FLAIR MR image.
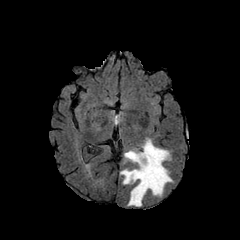
T1-weighted MRI.
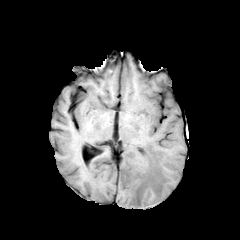
Post-contrast T1-weighted magnetic resonance.
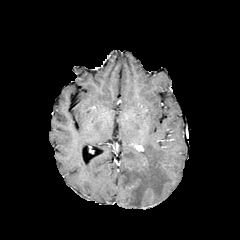
T2-weighted MR image.
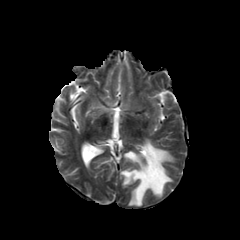
The edema is bounded by x1=120 y1=138 x2=172 y2=206.